512x512 px, Abdomen, Slice 439/677, CT 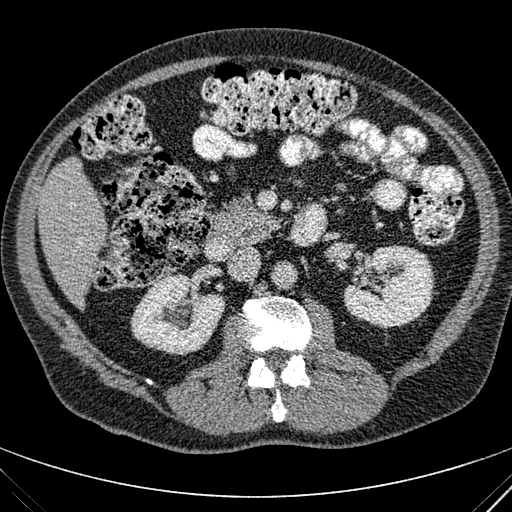 4 kidney regions are located at {"x1": 344, "y1": 245, "x2": 432, "y2": 327}, {"x1": 354, "y1": 266, "x2": 363, "y2": 274}, {"x1": 354, "y1": 251, "x2": 363, "y2": 260}, {"x1": 131, "y1": 273, "x2": 224, "y2": 354}. The liver is bounded by {"x1": 38, "y1": 159, "x2": 105, "y2": 308}.